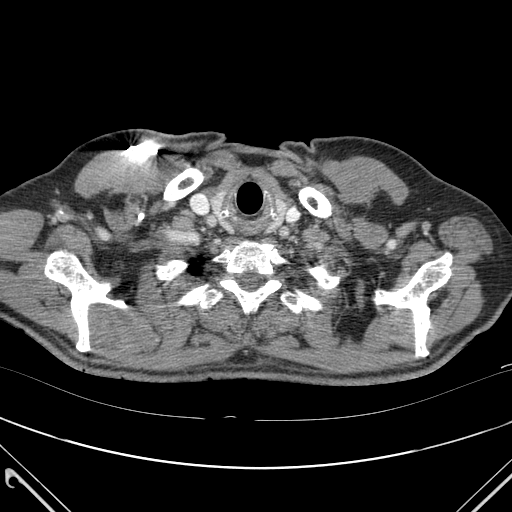 Computed tomography; Thorax; Image size 512x512
The lung appears at [188, 260, 200, 273]. 10 bone regions are bounded by [374, 253, 451, 356], [309, 267, 338, 288], [214, 241, 284, 273], [178, 285, 221, 308], [45, 251, 126, 351], [220, 278, 281, 312], [164, 168, 203, 200], [157, 260, 186, 279], [299, 187, 330, 217], [281, 291, 321, 312].